Slice 75 of 155
FLAIR MR.
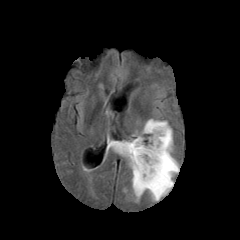
T1-weighted MR.
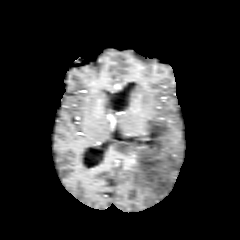
Post-contrast T1-weighted MRI.
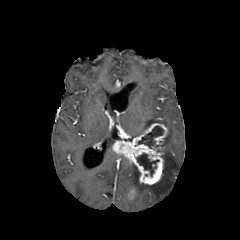
T2-weighted MRI.
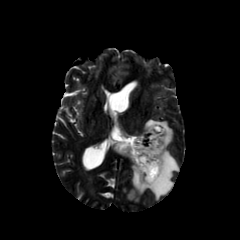
2 enhancing tumor regions are located at rect(112, 123, 168, 185); rect(127, 187, 137, 200). 3 non-enhancing tumor core regions are bounded by rect(137, 154, 158, 175); rect(135, 177, 152, 193); rect(138, 126, 162, 147). 3 edema regions are located at rect(130, 163, 138, 187); rect(106, 136, 113, 152); rect(134, 119, 179, 202).